Liver | Slice 34/48 | 512x512 px | Field of view 482 mm wide, 5.00 mm slice spacing | CT slice 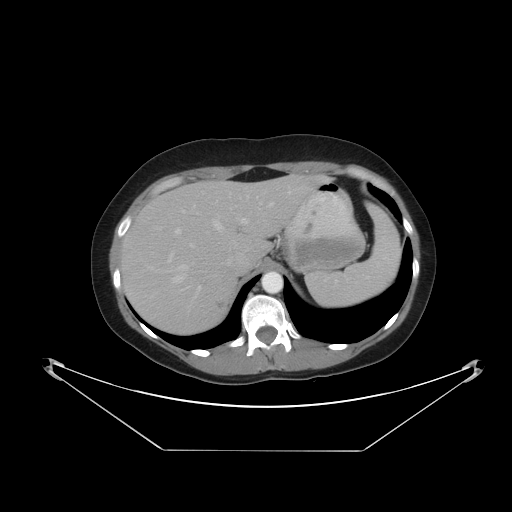 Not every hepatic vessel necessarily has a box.
<segmentation>
  <liver_tumor>box(213, 299, 228, 309); box(307, 177, 318, 189)</liver_tumor>
  <hepatic_vessel>box(236, 246, 246, 263); box(172, 265, 188, 282); box(168, 254, 172, 261); box(288, 187, 290, 193); box(196, 286, 200, 294); box(240, 219, 247, 222); box(247, 196, 248, 198); box(175, 229, 180, 233); box(226, 236, 238, 247); box(181, 210, 184, 212); box(269, 203, 272, 205); box(227, 260, 230, 264); box(190, 244, 192, 246); box(213, 221, 221, 230); box(259, 202, 261, 203)</hepatic_vessel>
</segmentation>